Computed tomography, Abdomen 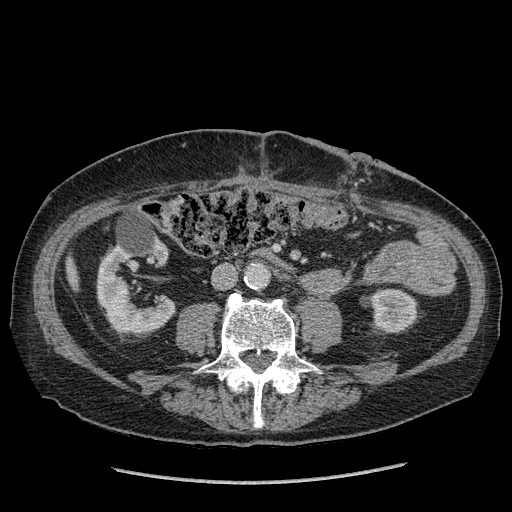

- liver: x1=66, y1=258, x2=77, y2=290
- kidney: x1=97, y1=245, x2=174, y2=332; x1=153, y1=240, x2=167, y2=264; x1=370, y1=289, x2=416, y2=332